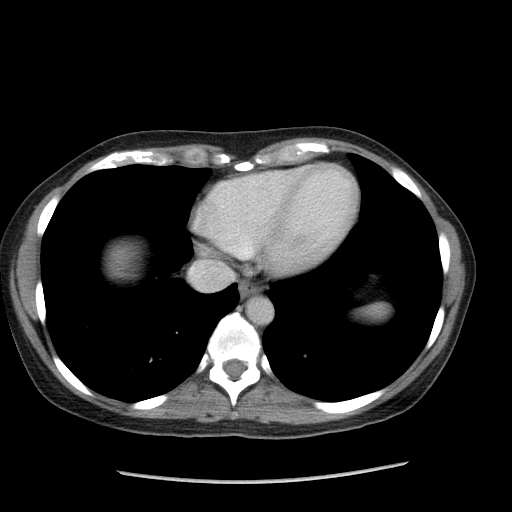

512x512, Computed tomography
The spleen is at (x1=362, y1=306, x2=392, y2=319).